Hippocampus, Magnetic resonance 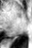 {
  "posterior_hippocampus": [
    "left=6, top=39, right=14, bottom=42"
  ]
}